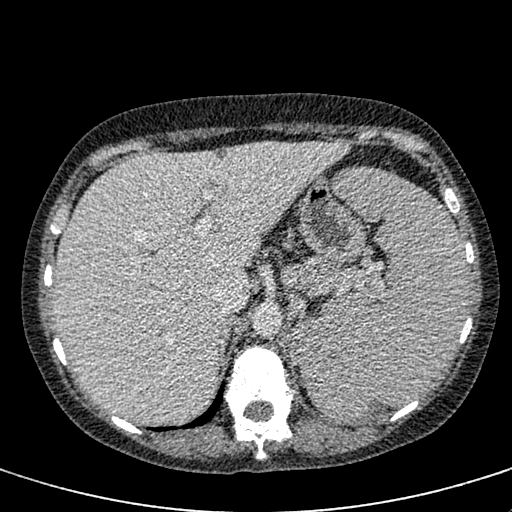 Abdomen | Computed tomography

liver: bbox(53, 142, 349, 422)